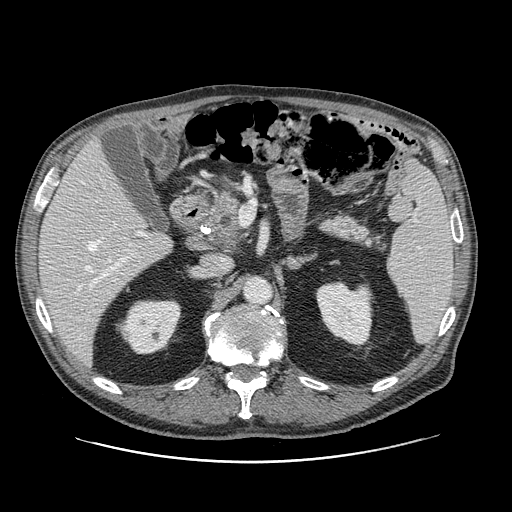

CT slice

<segmentation>
  <pancreatic_tumor>[213,226,239,246]</pancreatic_tumor>
  <pancreas>[210,194,241,249], [321,216,383,248]</pancreas>
</segmentation>